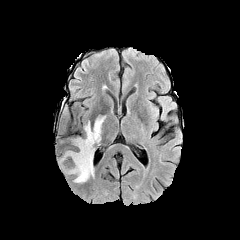
FLAIR magnetic resonance.
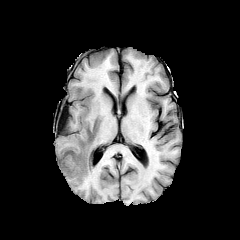
Same slice, T1-weighted MRI.
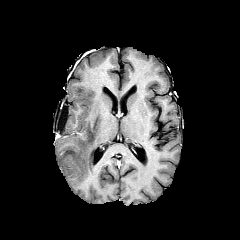
Post-contrast T1-weighted MR.
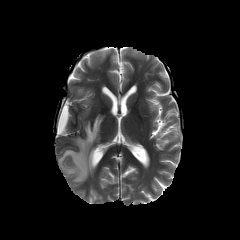
T2-weighted MR.
Head
Annotated regions:
- edema: (59,116,105,183)